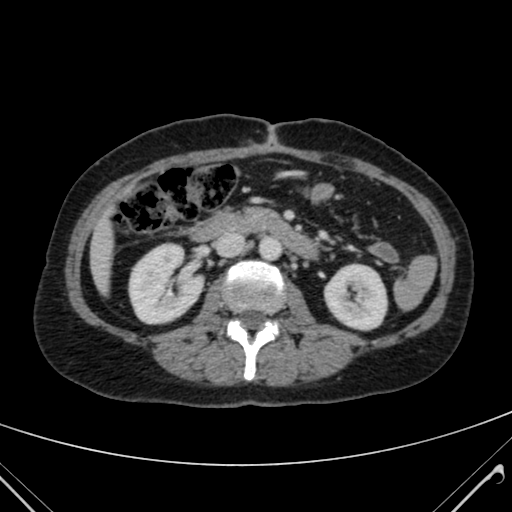 512x512 px; Computed tomography
{
  "liver": [
    "[91, 220, 114, 285]"
  ],
  "kidney": [
    "[325, 265, 386, 328]",
    "[130, 245, 201, 322]"
  ]
}